FLAIR magnetic resonance.
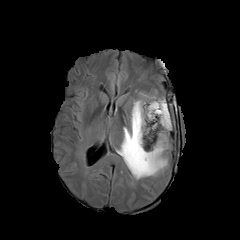
T1-weighted MRI.
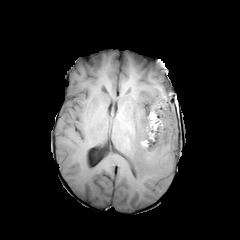
Post-contrast T1-weighted MR.
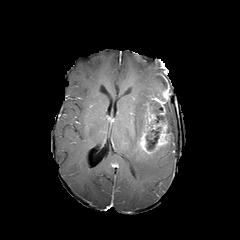
T2-weighted magnetic resonance.
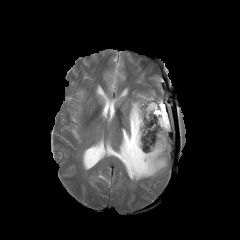
Head.
{"edema": ["164,102,173,134", "110,91,170,180", "108,72,119,87"], "enhancing_tumor": ["156,132,167,148"], "non-enhancing_tumor_core": ["142,103,167,153", "132,120,144,153"]}